Image size 512x512. Image width 339 mm. CT.
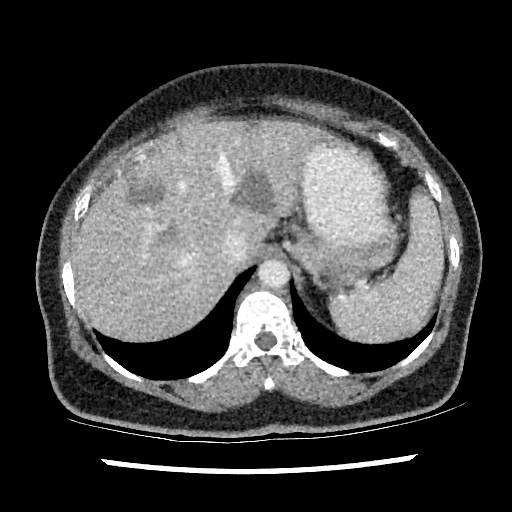
liver:
  - [70, 119, 329, 339]
liver_lesion:
  - [240, 121, 260, 131]
  - [233, 172, 273, 215]
  - [126, 185, 163, 204]